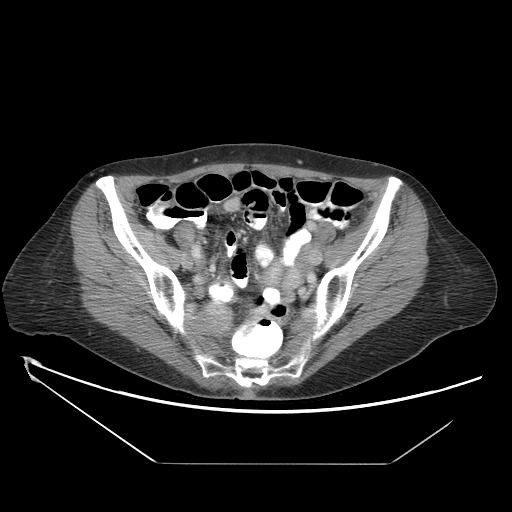 CT image

The colon tumor is located at x1=152, y1=203, x2=167, y2=215.